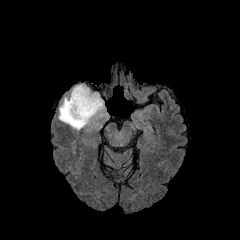
FLAIR MR.
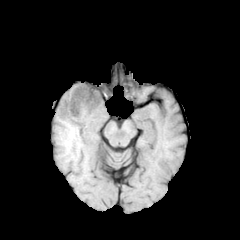
T1-weighted MR.
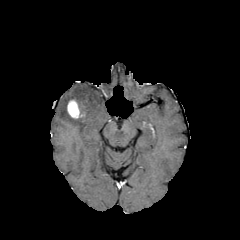
Same slice, post-contrast T1-weighted magnetic resonance.
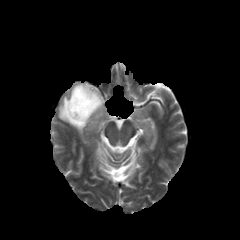
Same slice, T2-weighted magnetic resonance.
240x240.
• enhancing tumor: <box>67,99,83,117</box>
• edema: <box>58,84,104,129</box>